512x512 px | Liver | CT slice

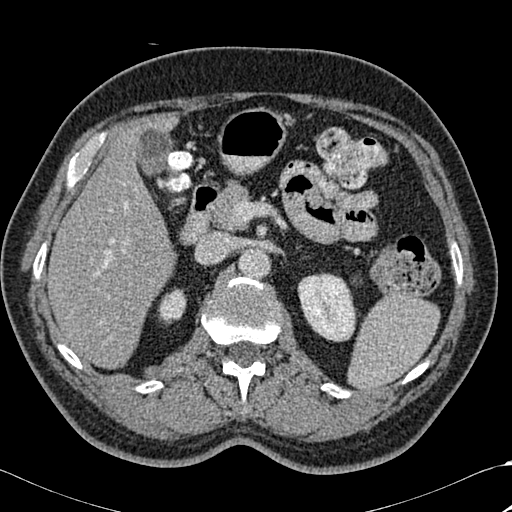 Liver at box(48, 128, 173, 368); box(162, 113, 176, 129).
Bone at box(451, 243, 462, 283); box(136, 380, 162, 392); box(67, 160, 76, 186); box(33, 244, 46, 278); box(404, 362, 427, 382); box(59, 345, 81, 368); box(321, 383, 349, 397); box(202, 277, 279, 399).
Kidney at box(299, 275, 354, 340); box(160, 290, 184, 319).